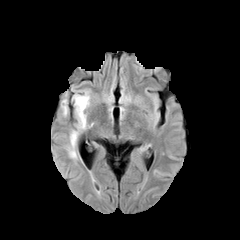
FLAIR MR.
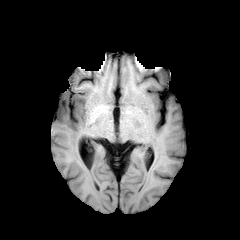
Same slice, T1-weighted MR.
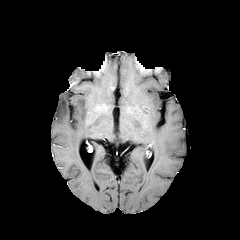
Post-contrast T1-weighted MR.
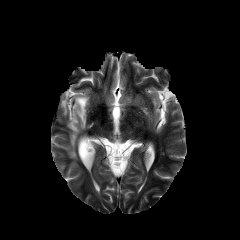
Same slice, T2-weighted MR image.
Image size 240x240 | Brain
Findings:
- edema: l=66, t=90, r=90, b=159; l=61, t=92, r=69, b=115